240x240.
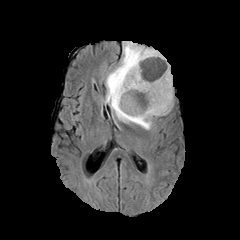
FLAIR MRI.
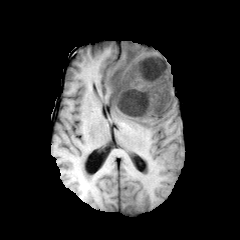
Same slice, T1-weighted magnetic resonance.
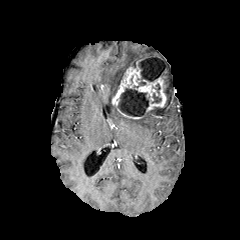
Same slice, post-contrast T1-weighted MRI.
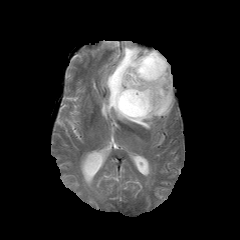
Same slice, T2-weighted MRI.
non-enhancing_tumor_core:
  - <bbox>152, 94, 161, 102</bbox>
  - <bbox>139, 56, 166, 85</bbox>
  - <bbox>117, 88, 149, 116</bbox>
enhancing_tumor:
  - <bbox>111, 57, 167, 119</bbox>
edema:
  - <bbox>104, 41, 173, 129</bbox>